Field of view 439 mm wide, 0.80 mm slice spacing; CT image; 512x512 px; Liver; Slice 484 of 751
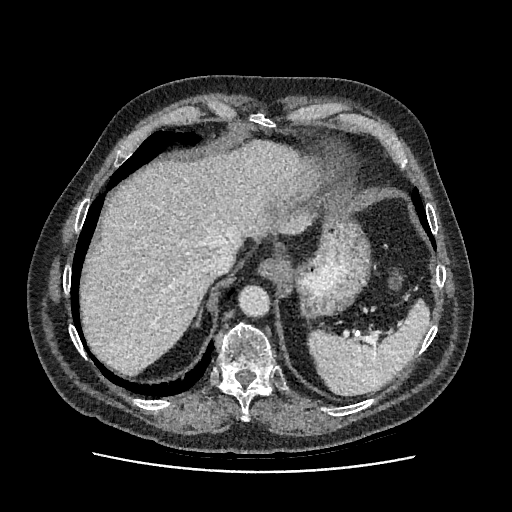 The liver is located at bbox(80, 141, 320, 375).